Computed tomography | 512x512 | Slice 338 of 781
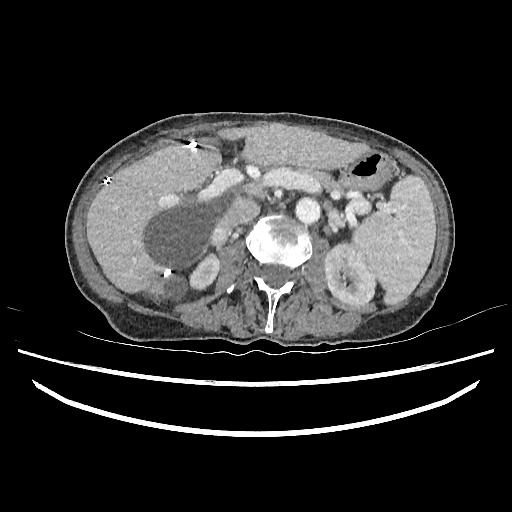 <segmentation>
  <liver_lesion>143 189 234 298</liver_lesion>
  <kidney>190 254 219 288, 325 244 374 305</kidney>
  <liver>219 126 366 169, 87 141 221 299</liver>
</segmentation>